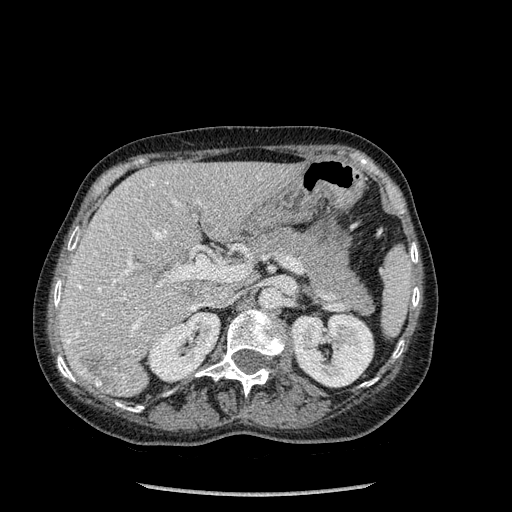

Computed tomography
2 hepatic lesion regions appear at [180,284,202,301], [83,353,117,390]. 2 kidney regions are bounded by [149,313,219,380], [292,314,372,386]. The liver is bounded by [60,162,302,397]. 10 bone regions appear at [54,279,62,307], [409,242,418,263], [411,287,419,307], [115,402,143,412], [392,340,404,358], [360,378,377,386], [195,309,286,396], [397,204,403,213], [68,230,79,250], [57,355,75,381].